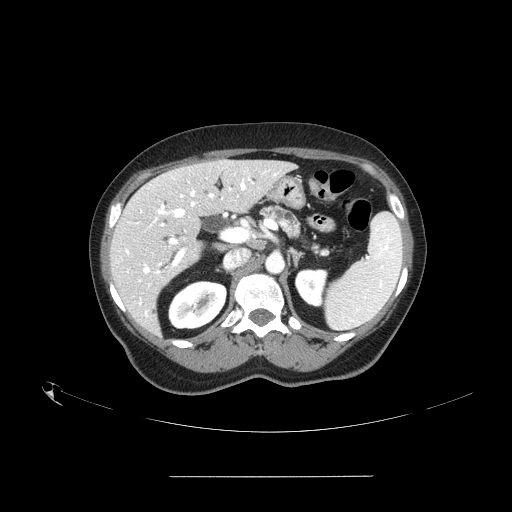

CT scan slice

Pancreas: rect(260, 205, 302, 237); rect(308, 243, 330, 256).